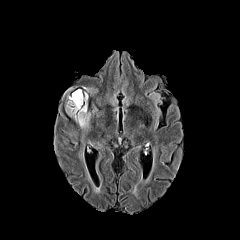
FLAIR magnetic resonance.
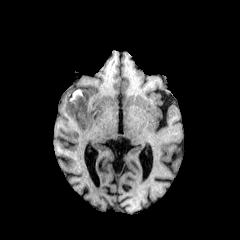
T1-weighted MR.
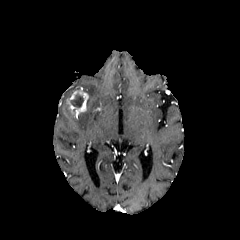
Post-contrast T1-weighted MR image.
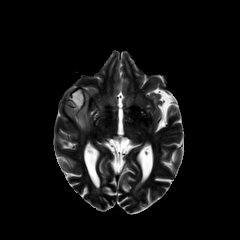
Same slice, T2-weighted MR image.
Head | 240x240 px
Findings:
- edema: 82:87:97:95, 74:111:91:131, 64:87:73:97
- non-enhancing tumor core: 70:91:83:107
- enhancing tumor: 65:89:89:119